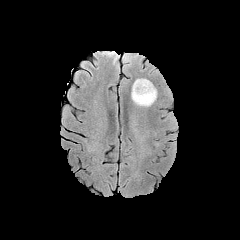
FLAIR MR image.
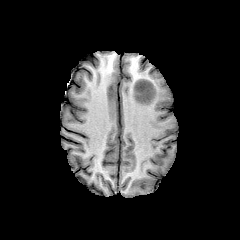
T1-weighted magnetic resonance.
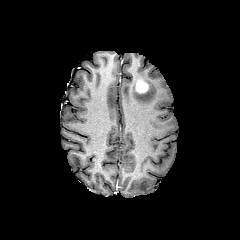
Post-contrast T1-weighted magnetic resonance.
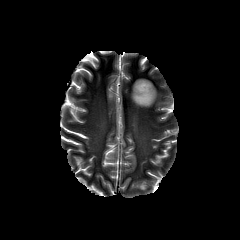
T2-weighted MRI.
Head.
Enhancing tumor: x1=136, y1=79, x2=148, y2=92.
Edema: x1=131, y1=78, x2=157, y2=106.